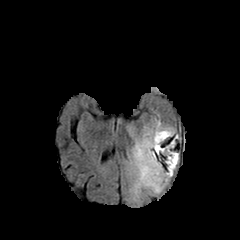
FLAIR MR image.
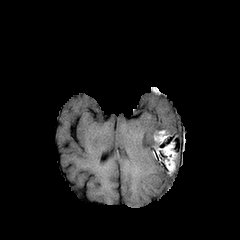
T1-weighted magnetic resonance of the same slice.
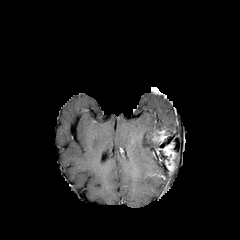
Post-contrast T1-weighted magnetic resonance.
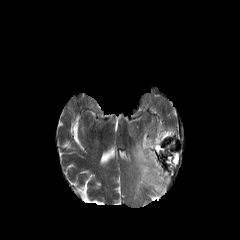
T2-weighted MR image.
240x240, Head
2 edema regions are located at (x1=127, y1=114, x2=179, y2=201), (x1=129, y1=126, x2=135, y2=137). The non-enhancing tumor core appears at (x1=154, y1=137, x2=172, y2=148). 2 enhancing tumor regions are located at (x1=156, y1=142, x2=176, y2=173), (x1=152, y1=129, x2=169, y2=144).